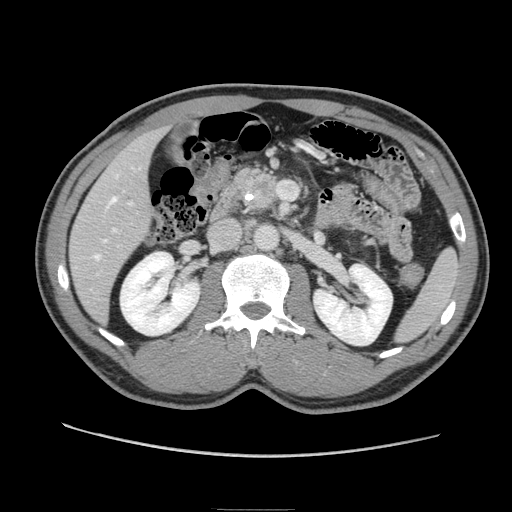
Abdomen. Computed tomography.
pancreatic tumor: [238,169,277,208] | pancreas: [233,166,282,213]